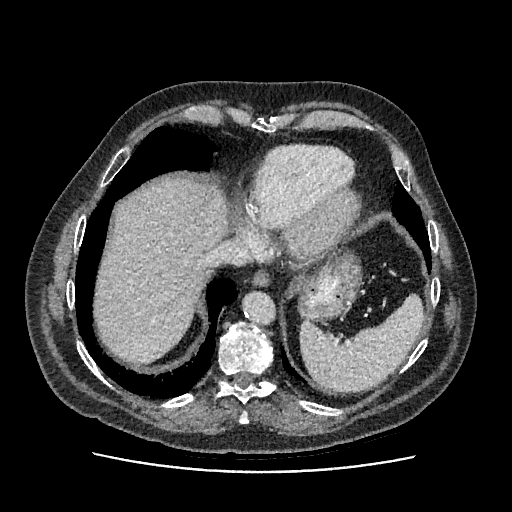
CT slice.

Liver — region(94, 180, 228, 362).